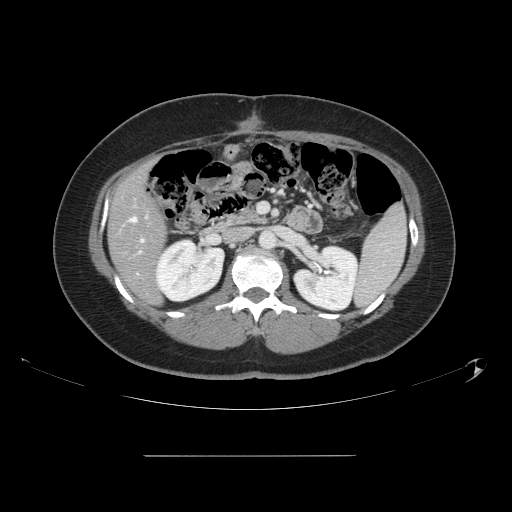

Computed tomography. 512x512 px.
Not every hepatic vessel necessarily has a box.
{"hepatic_vessel": ["bbox(141, 240, 143, 241)", "bbox(128, 217, 135, 221)"]}